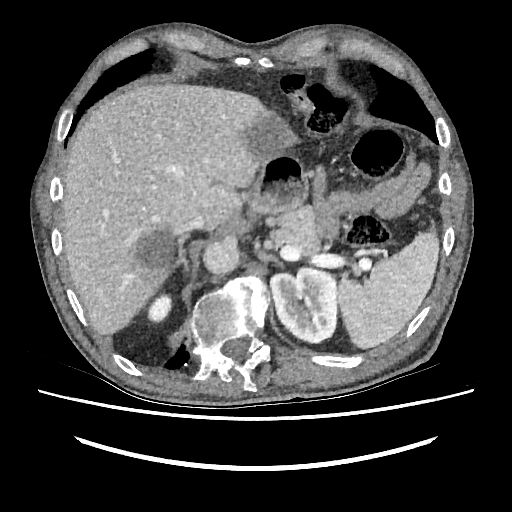 CT slice
Liver — rect(285, 127, 297, 149); rect(63, 83, 281, 333).
Focal liver lesion — rect(242, 115, 291, 160); rect(127, 225, 174, 287).
Kidney — rect(150, 297, 169, 319); rect(270, 268, 340, 342).